CT slice | Liver | Field of view 480 mm wide, 1.50 mm slice spacing | Slice 46/151

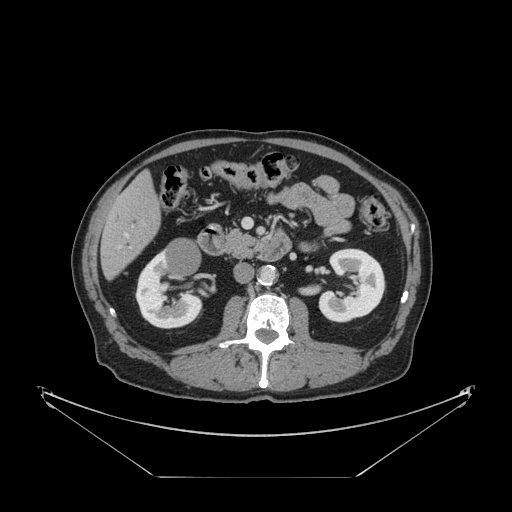 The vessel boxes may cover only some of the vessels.
hepatic vessel: region(125, 233, 127, 236)